240x240. Slice index 119. Brain.
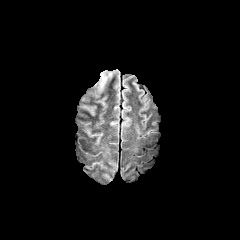
FLAIR MRI.
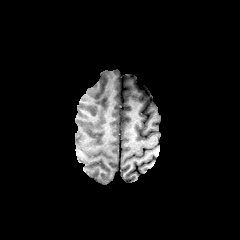
T1-weighted MR image of the same slice.
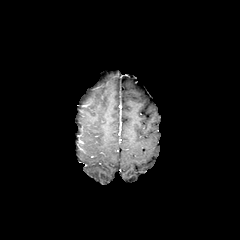
Post-contrast T1-weighted MR image.
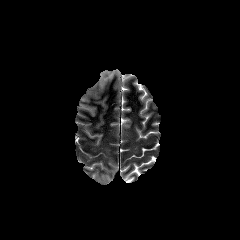
T2-weighted MR image.
<segmentation>
  <edema>l=98, t=70, r=115, b=89</edema>
</segmentation>